CT slice; Liver; Slice 34/52
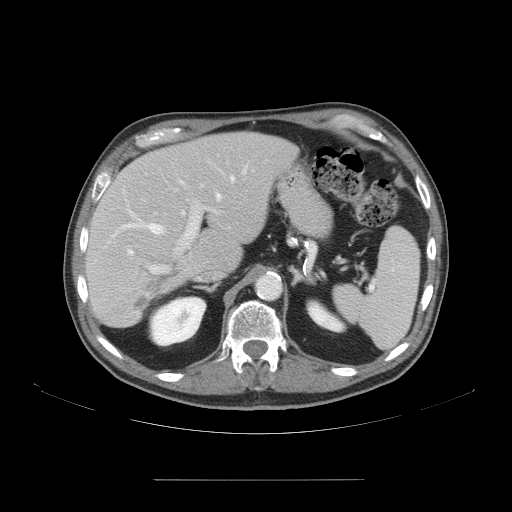

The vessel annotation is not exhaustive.
12 hepatic vessel regions are bounded by 127, 246, 132, 254; 179, 181, 183, 183; 149, 265, 166, 273; 229, 175, 234, 182; 243, 168, 245, 173; 215, 167, 223, 174; 211, 210, 217, 213; 215, 192, 221, 201; 107, 198, 165, 243; 174, 200, 210, 255; 208, 161, 211, 163; 181, 210, 184, 214. The liver tumor appears at 129, 275, 167, 312.